CT | Field of view 400x400 mm 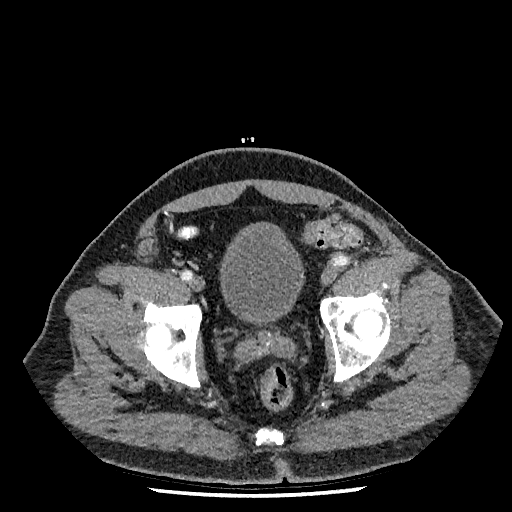 The urinary bladder is bounded by (left=219, top=221, right=305, bottom=324).